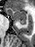 35x47 px; MRI slice; Medial temporal lobe

The anterior hippocampus is at left=6, top=8, right=26, bottom=20. The posterior hippocampus is bounded by left=19, top=21, right=27, bottom=24.